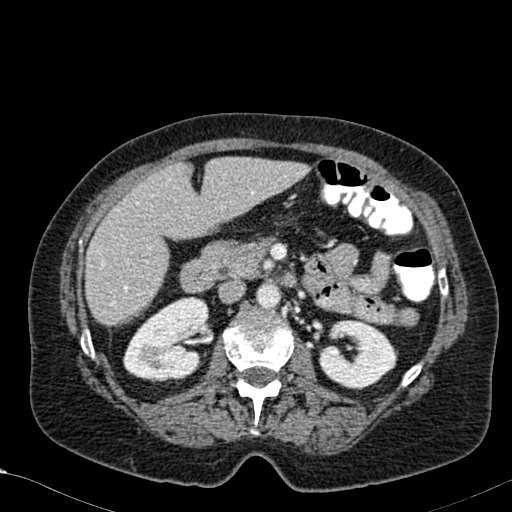

Computed tomography | Liver | 512x512
The liver is at [86, 158, 309, 325]. 2 kidney regions are located at [319, 320, 395, 388], [124, 297, 210, 380].